Image size 512x512 | Slice 38/129 | Computed tomography | Abdomen
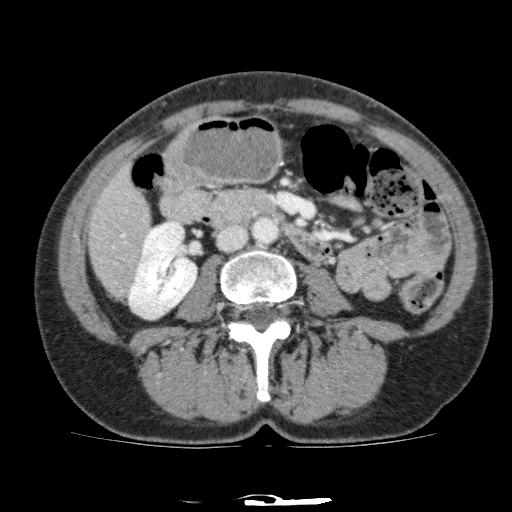

Segmented structures:
* kidney: [x1=129, y1=221, x2=196, y2=317]
* liver: [x1=88, y1=163, x2=152, y2=299]